Slice 57/82; Abdomen; CT slice 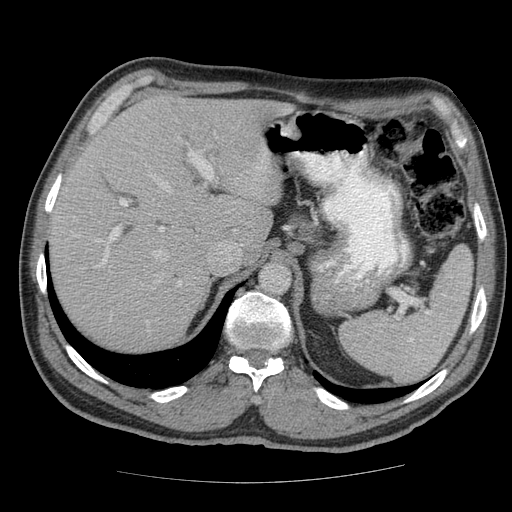

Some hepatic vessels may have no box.
11 hepatic vessel regions appear at <box>177,281,180,286</box>, <box>103,249,107,263</box>, <box>111,227,120,239</box>, <box>153,176,170,191</box>, <box>146,321,147,323</box>, <box>152,249,168,260</box>, <box>187,152,212,180</box>, <box>120,200,126,205</box>, <box>159,228,163,232</box>, <box>95,240,98,242</box>, <box>234,230,235,231</box>.